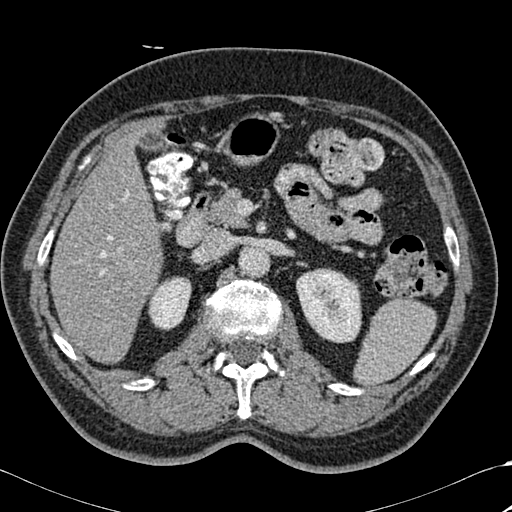

Liver; CT image; 512x512 px
2 liver regions are bounded by (left=52, top=142, right=161, bottom=361), (left=121, top=133, right=138, bottom=147). 7 bone regions are bounded by (left=330, top=384, right=360, bottom=395), (left=207, top=280, right=280, bottom=417), (left=38, top=231, right=53, bottom=263), (left=55, top=334, right=75, bottom=358), (left=411, top=353, right=433, bottom=374), (left=126, top=379, right=153, bottom=390), (left=445, top=227, right=459, bottom=265). 2 kidney regions are bounded by (left=297, top=270, right=360, bottom=341), (left=150, top=278, right=190, bottom=328).